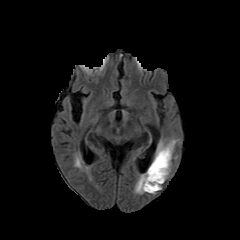
FLAIR MR image.
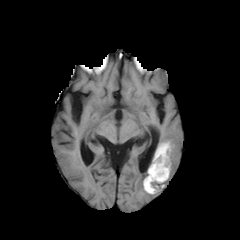
Same slice, T1-weighted magnetic resonance.
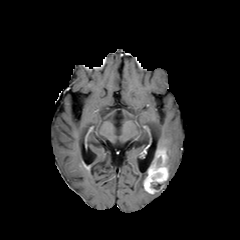
Post-contrast T1-weighted MRI.
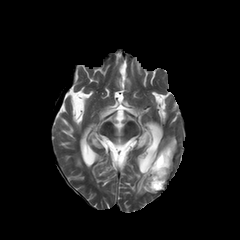
T2-weighted MRI.
Findings:
• enhancing tumor: 144, 149, 167, 193
• non-enhancing tumor core: 152, 180, 165, 189; 158, 146, 169, 166
• edema: 134, 173, 147, 194; 157, 138, 177, 177; 76, 158, 90, 170